FLAIR MR.
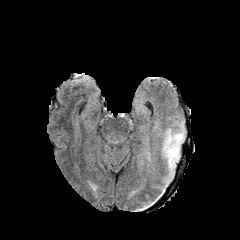
T1-weighted MR.
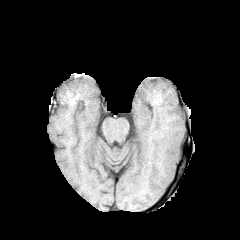
Post-contrast T1-weighted magnetic resonance.
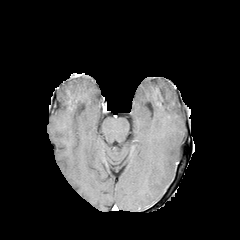
T2-weighted MR image.
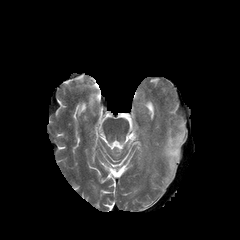
Head
{
  "edema": [
    "bbox(166, 134, 183, 170)"
  ]
}